240x240 px
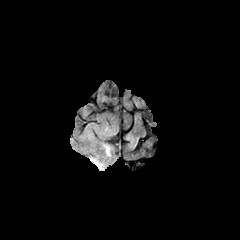
FLAIR MR image.
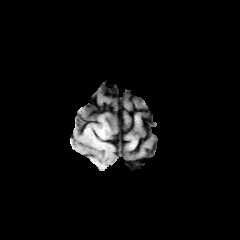
T1-weighted MR image.
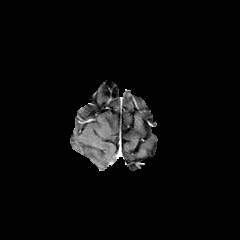
Post-contrast T1-weighted MR.
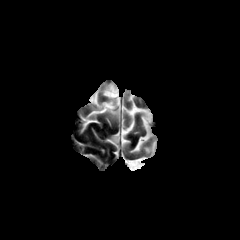
T2-weighted MR image.
Findings:
* edema: bbox=[90, 155, 104, 169]; bbox=[103, 143, 112, 156]